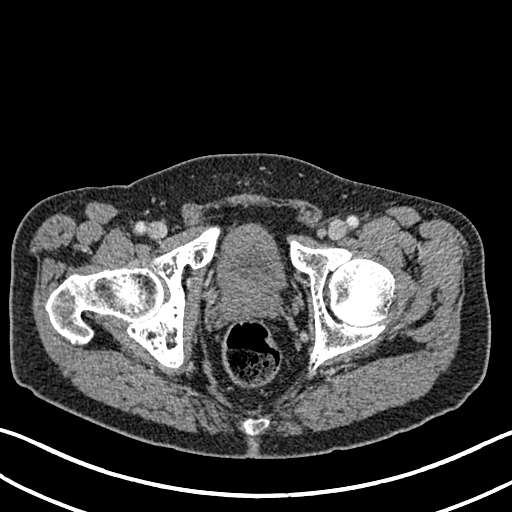 CT image; Image size 512x512
<segmentation>
  <urinary_bladder>bbox=[216, 230, 286, 301]</urinary_bladder>
</segmentation>